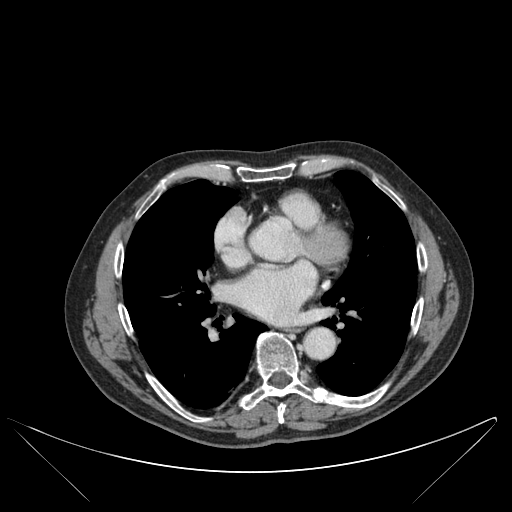
CT
lung:
  - 122,179,267,407
  - 317,170,416,395
bone:
  - 277,403,285,422
  - 118,304,132,334
  - 240,332,387,409
  - 237,163,296,181
  - 417,244,427,270
  - 114,243,123,276
  - 411,298,423,333
  - 146,374,210,421